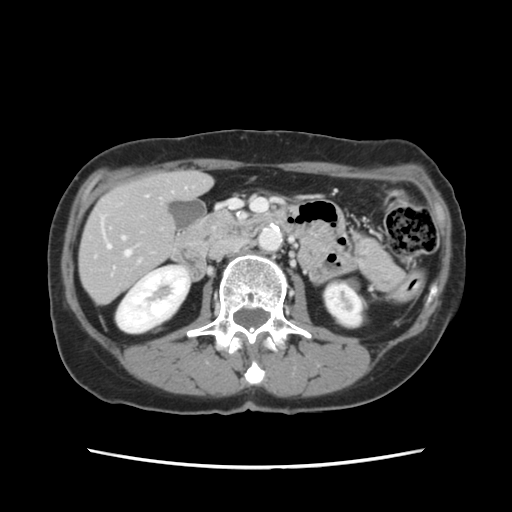 CT slice. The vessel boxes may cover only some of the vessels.
hepatic_vessel:
  - 125,251,130,255
  - 122,236,124,239
  - 107,244,110,248